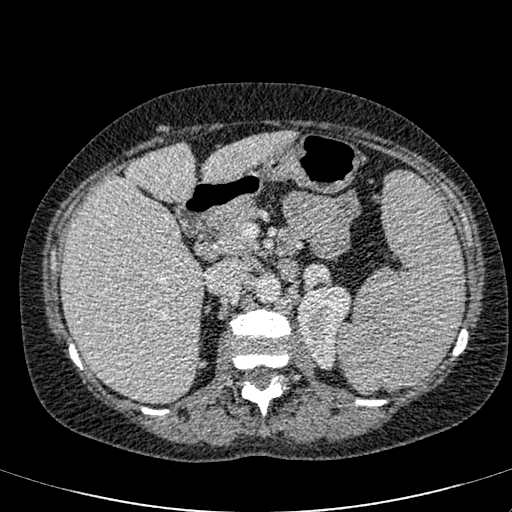 512x512 px; CT scan slice
The kidney is located at box(297, 286, 350, 367). 2 liver regions are bounded by box(63, 144, 202, 402); box(201, 133, 292, 184).